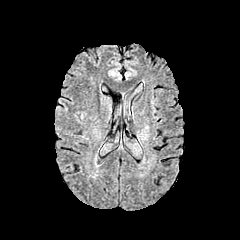
FLAIR MR image.
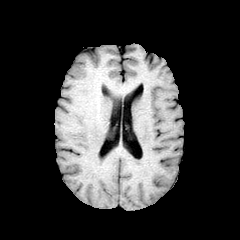
Same slice, T1-weighted MR.
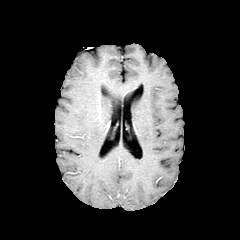
Post-contrast T1-weighted MRI of the same slice.
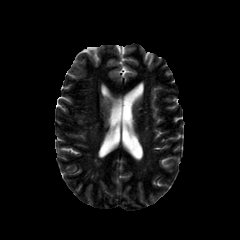
T2-weighted MR.
Head, 240x240
The edema is located at (102, 97, 111, 112).